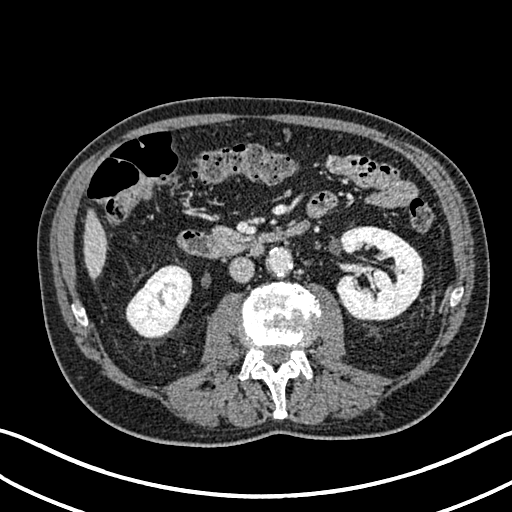
Computed tomography.
liver: <box>85,210,106,280</box> | kidney: <box>337,227,422,319</box>, <box>127,266,191,337</box>